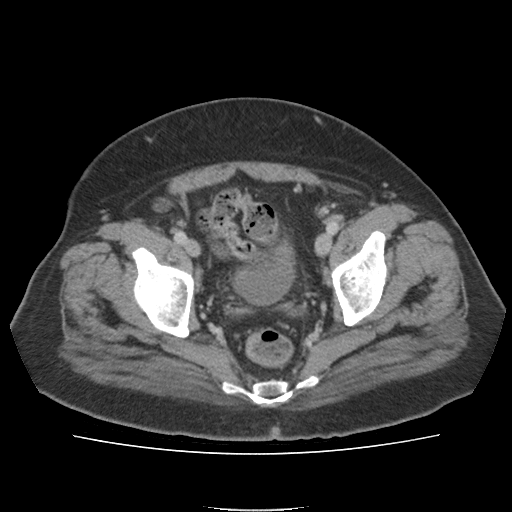 Computed tomography. urinary_bladder:
  - (x1=230, y1=232, x2=295, y2=305)